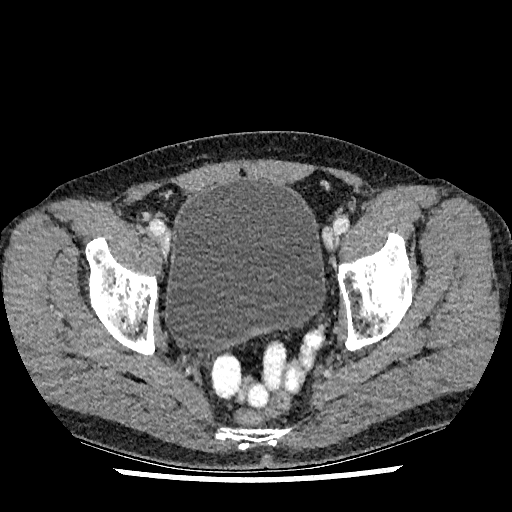 512x512 px; Lower abdomen; CT scan slice
Urinary bladder — region(165, 179, 325, 354).